FLAIR MRI.
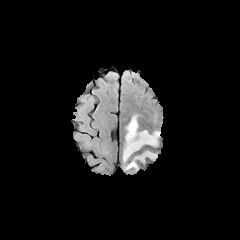
T1-weighted MR image.
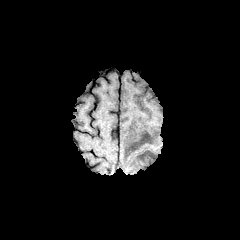
Post-contrast T1-weighted MRI.
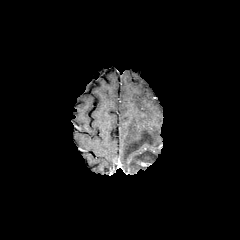
T2-weighted MRI.
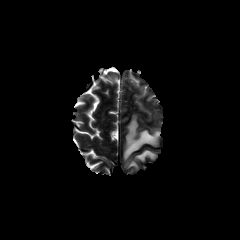
240x240; Head
{
  "edema": [
    "region(126, 161, 137, 169)",
    "region(135, 150, 156, 160)",
    "region(123, 115, 160, 160)"
  ]
}